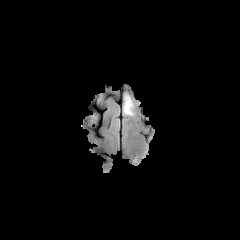
FLAIR magnetic resonance.
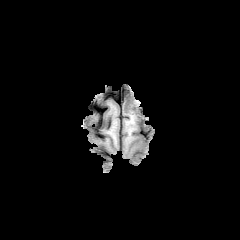
T1-weighted MR.
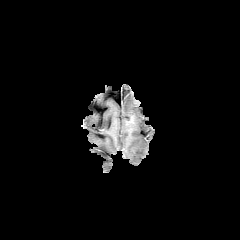
Post-contrast T1-weighted MR image of the same slice.
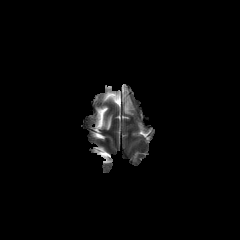
T2-weighted MR.
240x240.
edema: 123,94,133,115